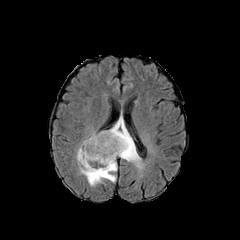
FLAIR MR image.
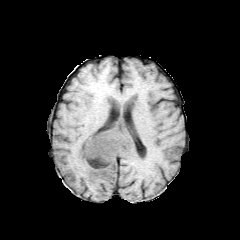
T1-weighted MR image of the same slice.
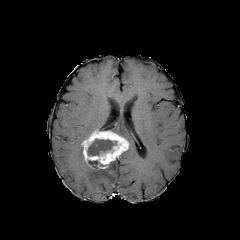
Same slice, post-contrast T1-weighted MR.
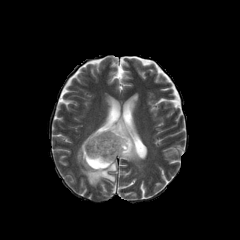
T2-weighted magnetic resonance.
Brain, 240x240 px
<segmentation>
  <edema>x1=76 y1=145 x2=117 y2=186, x1=105 y1=112 x2=143 y2=169</edema>
  <non-enhancing_tumor_core>x1=88 y1=160 x2=98 y2=168, x1=88 y1=140 x2=113 y2=155</non-enhancing_tumor_core>
  <enhancing_tumor>x1=82 y1=129 x2=130 y2=168</enhancing_tumor>
</segmentation>